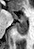
Medial temporal lobe, MRI
Posterior hippocampus at [x1=15, y1=20, x2=27, y2=35].
Anterior hippocampus at [x1=11, y1=12, x2=26, y2=20].